FLAIR MRI.
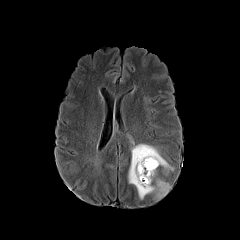
T1-weighted MR.
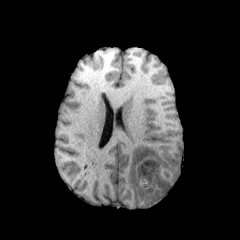
Post-contrast T1-weighted MRI.
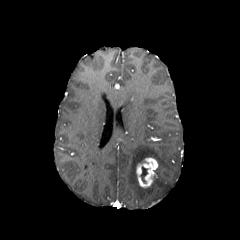
T2-weighted MR.
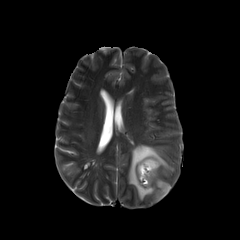
Brain.
enhancing_tumor:
  - bbox(135, 156, 158, 188)
edema:
  - bbox(127, 143, 174, 200)